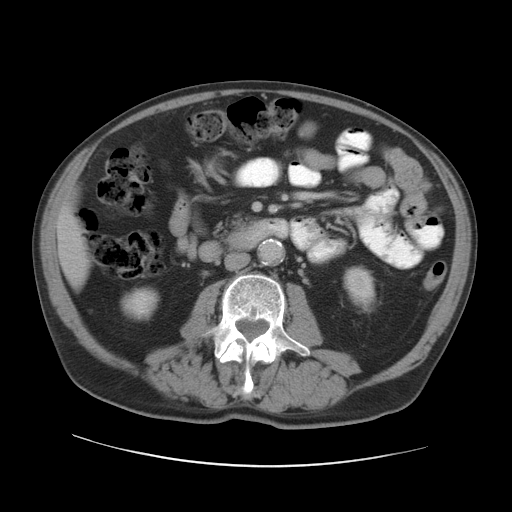
Computed tomography

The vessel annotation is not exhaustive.
The hepatic vessel is at box=[60, 218, 65, 223].